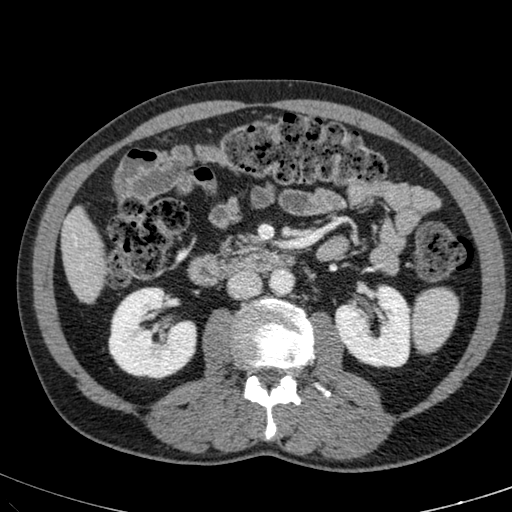
CT slice, Abdomen
Kidney at region(336, 287, 409, 366); region(110, 289, 194, 376).
Liver at region(61, 209, 104, 300).